CT slice, Liver, 512x512

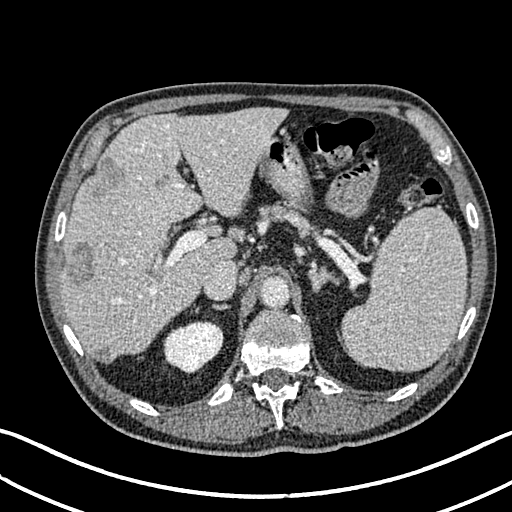

2 liver regions are bounded by (left=205, top=226, right=220, bottom=235), (left=62, top=107, right=286, bottom=361). The kidney lies within (left=165, top=322, right=222, bottom=371). 3 hepatic lesion regions appear at (left=97, top=348, right=111, bottom=356), (left=69, top=242, right=94, bottom=284), (left=86, top=157, right=124, bottom=199).